CT slice, Slice 617/917
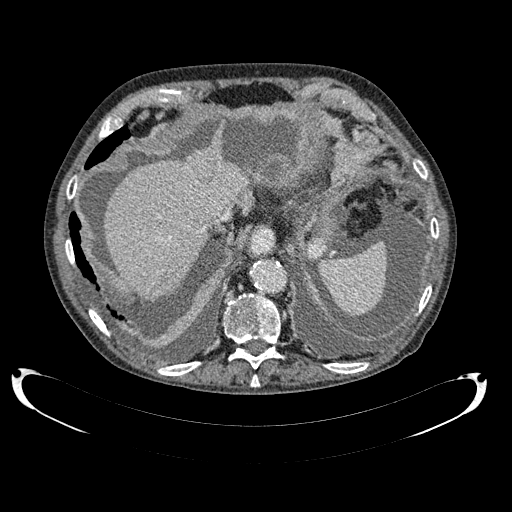

liver: 104:146:247:298